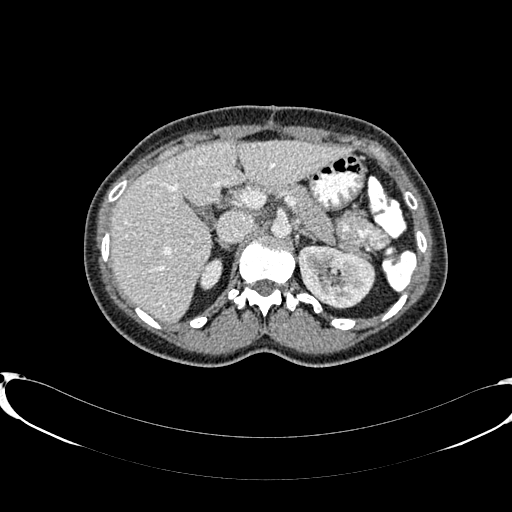
Computed tomography | Image size 512x512

liver:
  - (109, 141, 349, 321)
kidney:
  - (202, 262, 220, 286)
  - (300, 247, 373, 306)